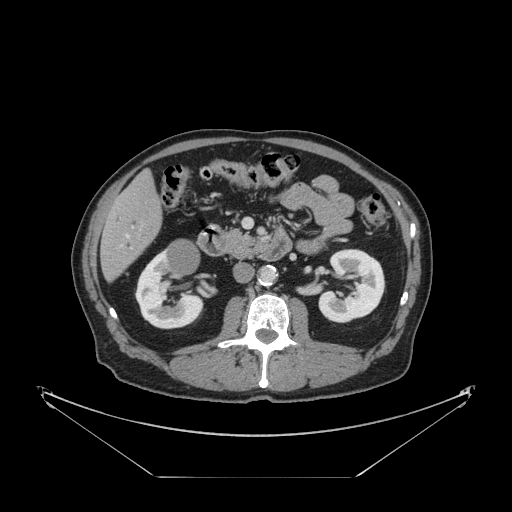 CT slice

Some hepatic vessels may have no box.
Hepatic vessel: bounding box (left=126, top=235, right=128, bottom=237).